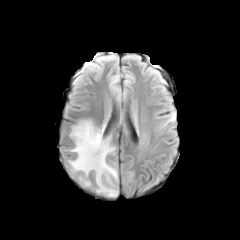
FLAIR magnetic resonance.
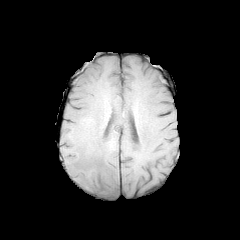
T1-weighted MR image of the same slice.
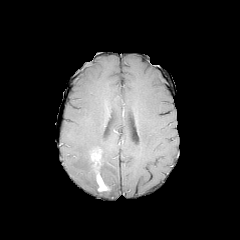
Post-contrast T1-weighted MR image.
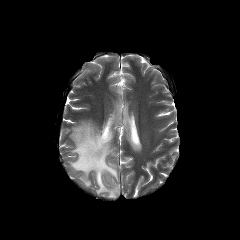
Same slice, T2-weighted MR image.
Edema: bounding box left=68, top=120, right=118, bottom=197.
Non-enhancing tumor core: bounding box left=87, top=154, right=96, bottom=177; left=90, top=147, right=103, bottom=180.
Enhancing tumor: bounding box left=90, top=152, right=107, bottom=191.